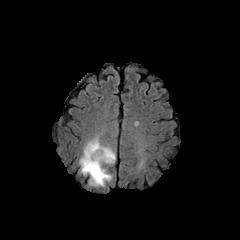
FLAIR magnetic resonance.
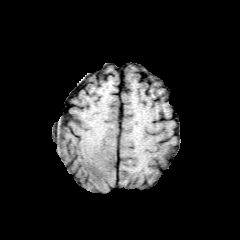
T1-weighted magnetic resonance.
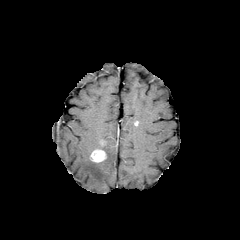
Same slice, post-contrast T1-weighted MRI.
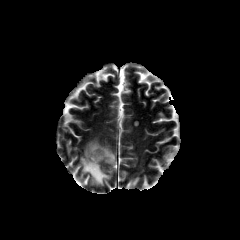
T2-weighted MRI.
Brain
Enhancing tumor at box=[90, 149, 106, 162].
Edema at box=[78, 137, 115, 187].